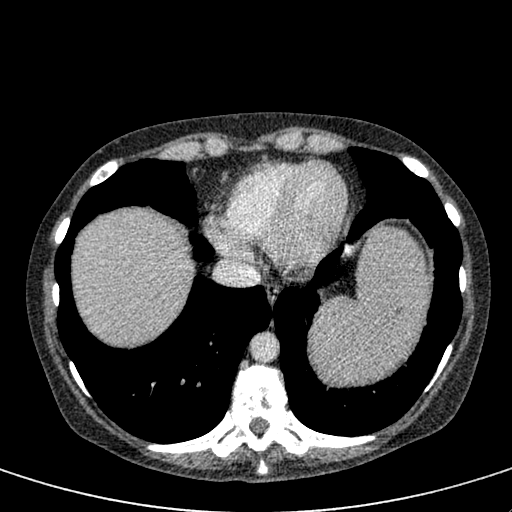 CT image

Annotated regions:
- liver: (left=73, top=212, right=190, bottom=344)